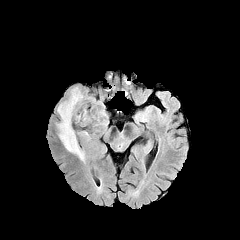
FLAIR MR image.
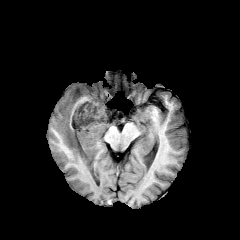
T1-weighted MRI.
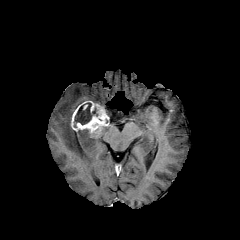
Same slice, post-contrast T1-weighted magnetic resonance.
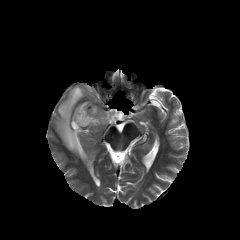
T2-weighted MRI.
Brain.
edema: 56, 87, 85, 163; 80, 131, 90, 140 | non-enhancing tumor core: 75, 102, 97, 124 | enhancing tumor: 71, 101, 109, 134